Hippocampus | MR image | Image width 34 mm 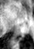
- posterior hippocampus: 19,37,22,39